Medial temporal lobe, Slice index 21, 33x49, MRI slice 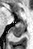

<segmentation>
  <posterior_hippocampus>(11,23,24,36)</posterior_hippocampus>
</segmentation>